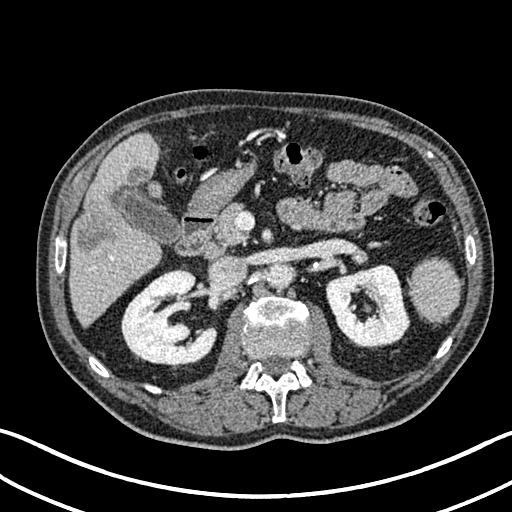

Abdomen, Image size 512x512, CT
3 kidney regions are located at {"x1": 122, "y1": 271, "x2": 218, "y2": 364}, {"x1": 356, "y1": 251, "x2": 365, "y2": 262}, {"x1": 327, "y1": 265, "x2": 408, "y2": 345}. 2 focal liver lesion regions appear at {"x1": 128, "y1": 167, "x2": 149, "y2": 184}, {"x1": 76, "y1": 199, "x2": 115, "y2": 251}. The liver appears at {"x1": 70, "y1": 135, "x2": 161, "y2": 326}.